FLAIR MR.
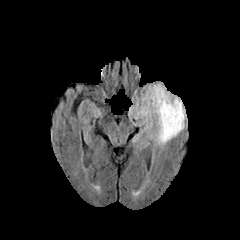
T1-weighted magnetic resonance.
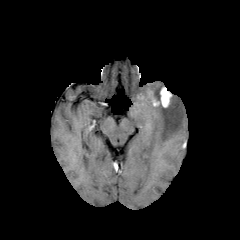
Post-contrast T1-weighted MR.
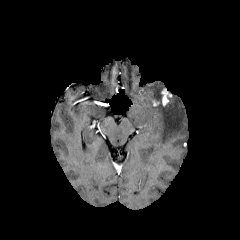
T2-weighted magnetic resonance.
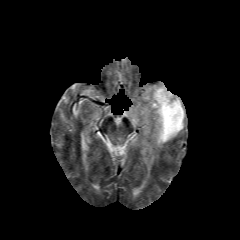
Brain
The enhancing tumor is at x1=161, y1=87, x2=172, y2=105. The edema is located at x1=128, y1=83, x2=187, y2=147.